512x512; CT image

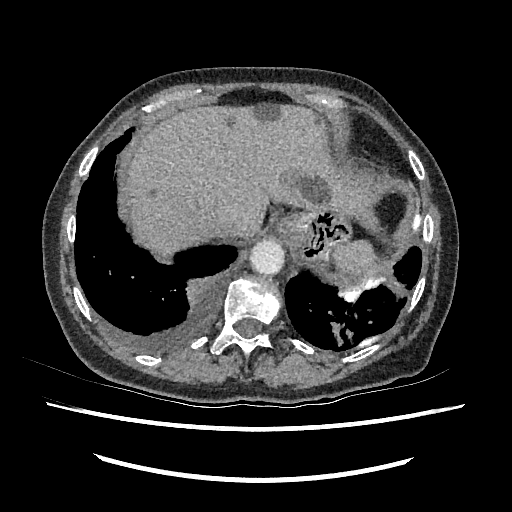
The liver is at <box>127,105,357,256</box>. 5 hepatic lesion regions are located at <box>148,189,155,198</box>, <box>226,117,235,125</box>, <box>280,167,333,204</box>, <box>314,117,322,124</box>, <box>254,105,280,119</box>.